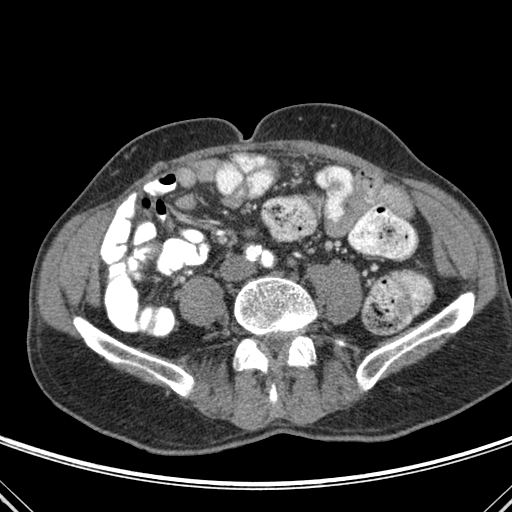
CT

<segmentation>
  <bone><bbox>356, 292, 474, 390</bbox>, <bbox>73, 317, 193, 396</bbox>, <bbox>234, 276, 316, 334</bbox>, <bbox>234, 339, 268, 372</bbox>, <bbox>269, 383, 277, 405</bbox>, <bbox>285, 336, 315, 366</bbox></bone>
</segmentation>